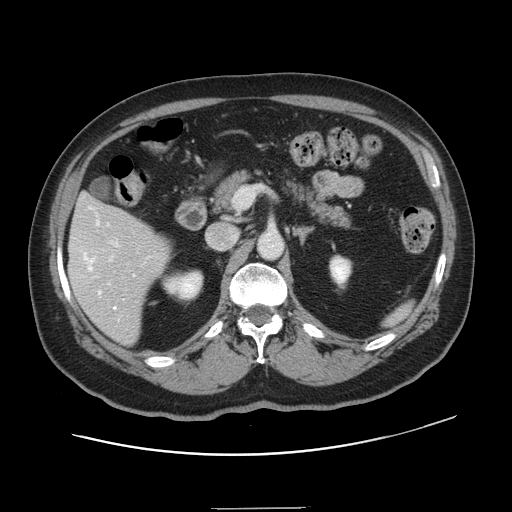
512x512. Abdomen. CT. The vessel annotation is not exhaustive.
6 hepatic vessel regions are located at (left=110, top=256, right=112, bottom=260), (left=88, top=206, right=92, bottom=208), (left=96, top=221, right=98, bottom=225), (left=84, top=254, right=94, bottom=270), (left=98, top=291, right=100, bottom=294), (left=110, top=241, right=118, bottom=245).